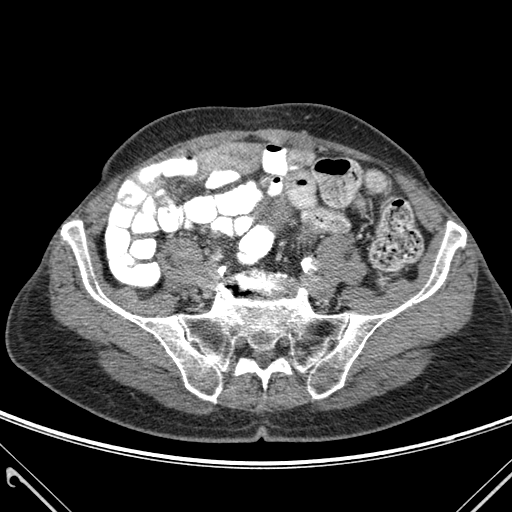

CT scan slice
Bone = [235, 358, 291, 387], [61, 220, 466, 402].